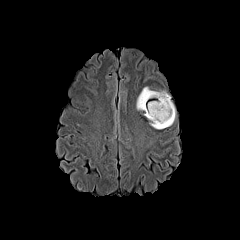
FLAIR magnetic resonance.
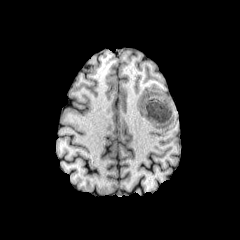
T1-weighted MRI.
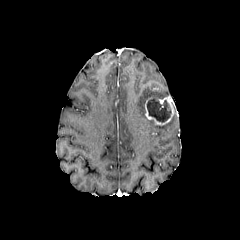
Post-contrast T1-weighted MR image of the same slice.
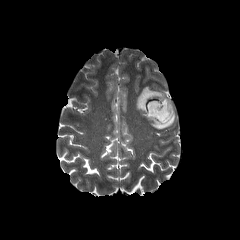
T2-weighted MRI of the same slice.
Enhancing tumor: bounding box 144 96 175 125.
Non-enhancing tumor core: bounding box 147 100 170 122.
Edema: bounding box 149 114 175 128, 136 86 167 109.